FLAIR MR image.
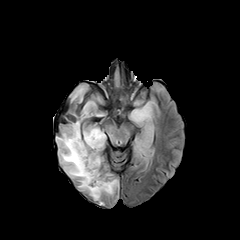
T1-weighted MRI.
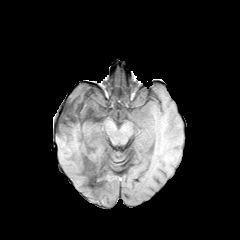
Post-contrast T1-weighted MRI.
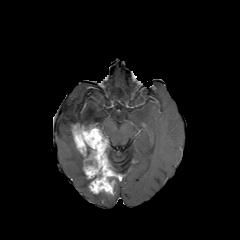
T2-weighted MRI.
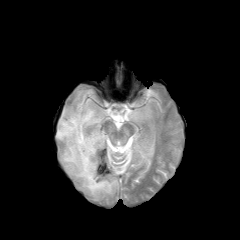
non-enhancing tumor core: box(103, 150, 119, 181); box(74, 118, 99, 129) | enhancing tumor: box(72, 124, 115, 193) | edema: box(135, 141, 150, 154); box(129, 101, 151, 123); box(56, 90, 110, 200)